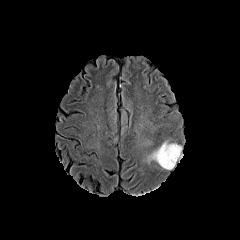
FLAIR MR image.
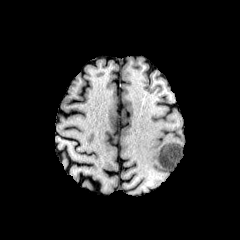
T1-weighted MRI.
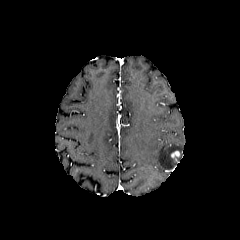
Same slice, post-contrast T1-weighted MRI.
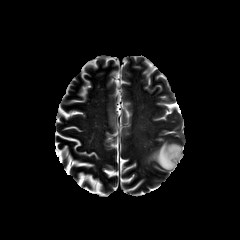
T2-weighted MR image.
Image size 240x240
<segmentation>
  <edema>152, 144, 182, 169</edema>
  <non-enhancing_tumor_core>171, 152, 182, 162</non-enhancing_tumor_core>
</segmentation>